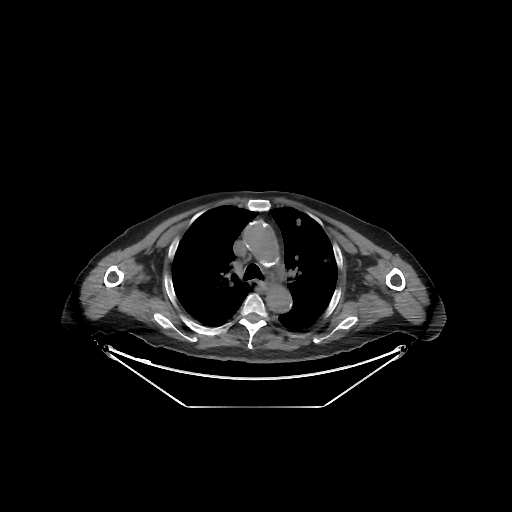

Chest. Image size 512x512. CT image.
{"lung": ["(269,207,337,331)", "(171,205,264,326)"], "bone": ["(154,313,175,329)", "(386,268,405,290)", "(165,278,220,334)", "(104,265,123,287)", "(336,316,356,329)", "(238,294,268,348)", "(327,290,340,314)", "(248,200,270,210)"]}